Image width 495 mm; Slice 84/164; Computed tomography
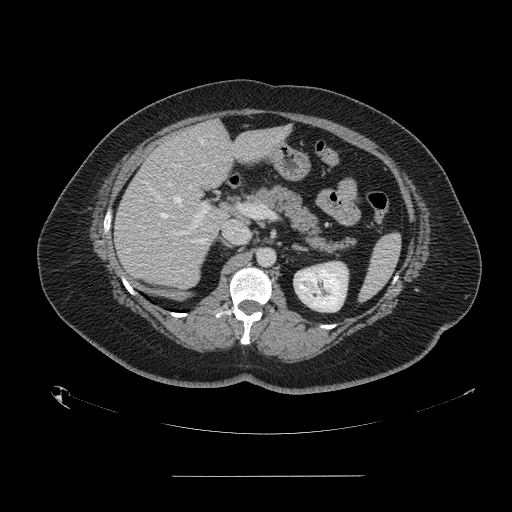

The spleen is located at 361, 235, 400, 299.